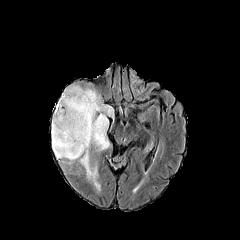
FLAIR MRI.
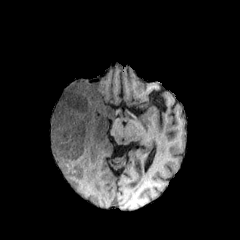
Same slice, T1-weighted MR image.
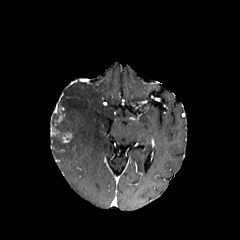
Post-contrast T1-weighted MR.
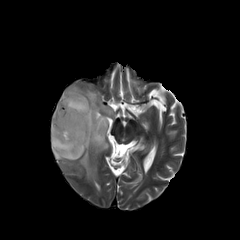
Same slice, T2-weighted MRI.
Head; 240x240
Non-enhancing tumor core: box=[55, 108, 62, 121].
Enhancing tumor: box=[61, 132, 72, 142].
Edema: box=[51, 82, 114, 190].